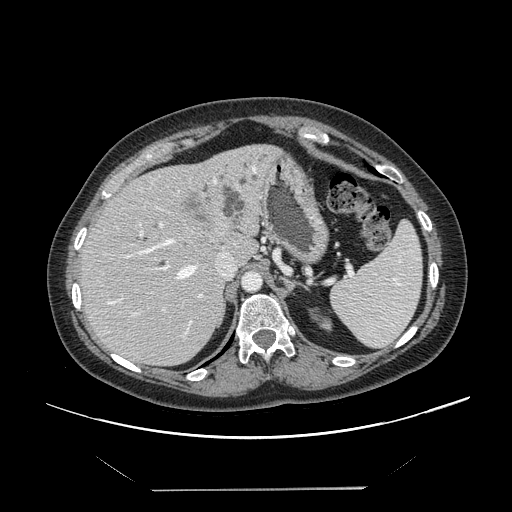
CT slice
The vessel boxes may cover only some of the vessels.
The liver tumor is bounded by rect(176, 187, 219, 235). 12 hepatic vessel regions are located at rect(107, 299, 121, 305); rect(125, 254, 134, 257); rect(215, 247, 235, 278); rect(139, 229, 143, 235); rect(159, 223, 163, 227); rect(137, 238, 176, 254); rect(176, 265, 197, 279); rect(212, 176, 216, 183); rect(162, 307, 165, 311); rect(131, 312, 140, 317); rect(139, 223, 141, 227); rect(155, 264, 169, 270).